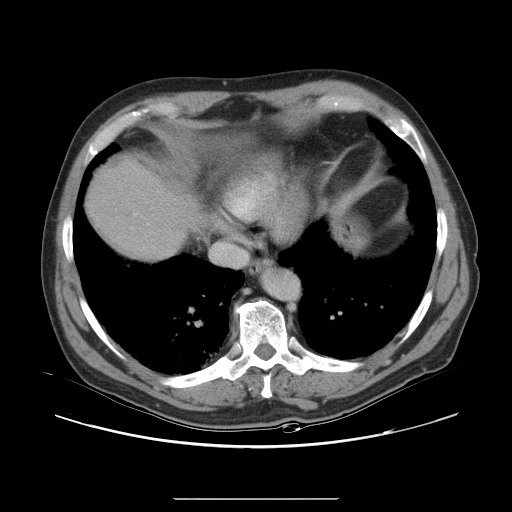
CT slice
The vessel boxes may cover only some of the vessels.
Annotated regions:
- hepatic vessel: [133, 213, 136, 215]